Image width 400 mm; Magnetic resonance 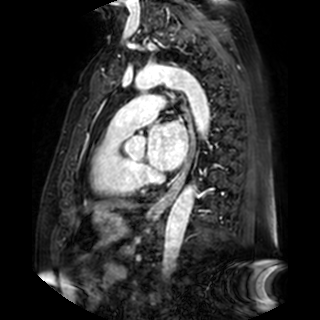 The left atrium is at bbox(147, 122, 187, 170).